Image width 399 mm, Slice index 50, CT image

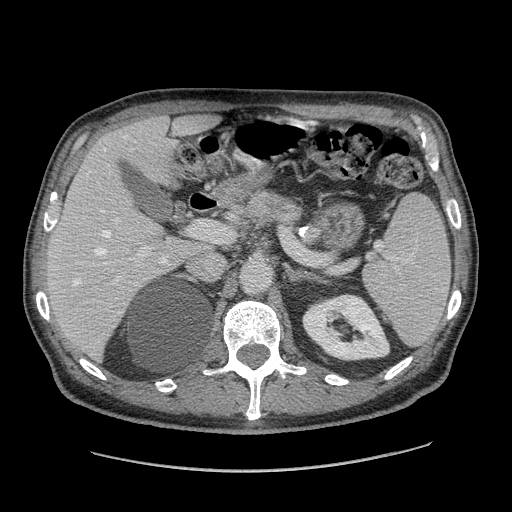

* pancreas: bbox(243, 192, 298, 220)
* pancreatic tumor: bbox(267, 197, 288, 214)